Brain
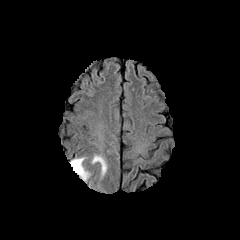
FLAIR MRI.
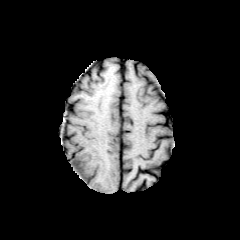
Same slice, T1-weighted MRI.
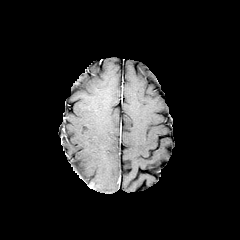
Post-contrast T1-weighted MR image.
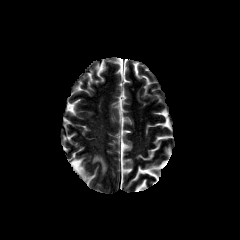
T2-weighted magnetic resonance of the same slice.
Segmented structures:
- edema: [92,154,106,175], [70,157,89,180]